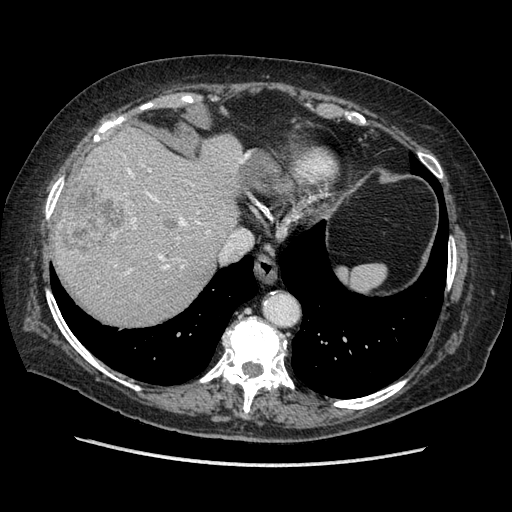 CT

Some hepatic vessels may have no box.
Hepatic vessel: bbox(131, 218, 135, 226); bbox(130, 172, 131, 175); bbox(148, 193, 155, 198); bbox(159, 255, 162, 258); bbox(163, 265, 167, 267); bbox(179, 219, 184, 223).
Liver tumor: bbox(52, 182, 132, 256).